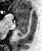
MRI slice; Hippocampus
Posterior hippocampus at rect(19, 24, 27, 34); rect(18, 33, 21, 36).
Anterior hippocampus at rect(16, 7, 29, 23).